FLAIR MR.
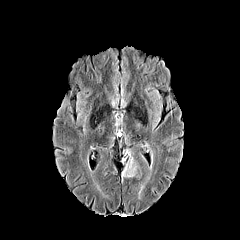
T1-weighted magnetic resonance.
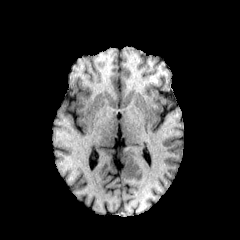
Post-contrast T1-weighted MRI.
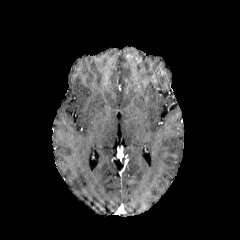
T2-weighted MR image.
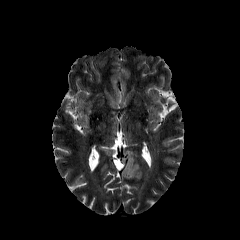
Brain. Image size 240x240.
- edema: [122, 152, 136, 177]